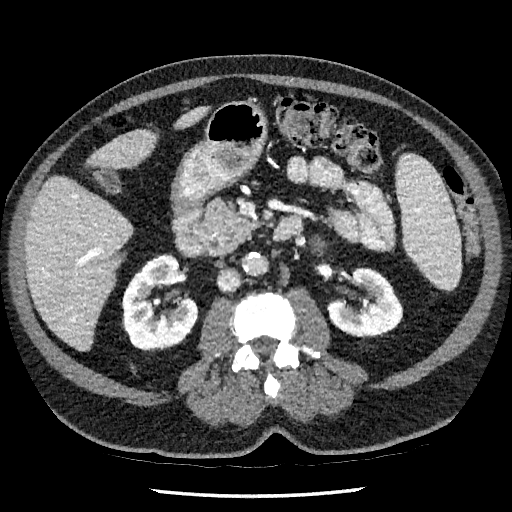

CT
Findings:
* kidney: [123,256,197,348], [328,269,401,335]
* hepatic lesion: [111,251,121,260]
* liver: [176,108,206,127], [26,177,131,349], [88,130,155,167]